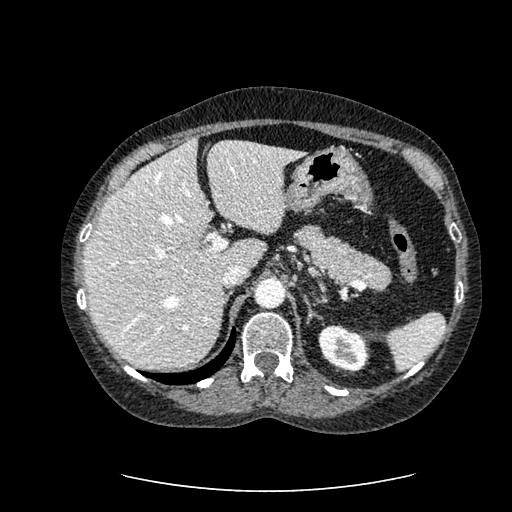 CT.

kidney: {"x1": 319, "y1": 326, "x2": 367, "y2": 370} | liver: {"x1": 84, "y1": 138, "x2": 265, "y2": 367}, {"x1": 207, "y1": 140, "x2": 307, "y2": 232}